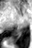

MRI slice; Medial temporal lobe
{"posterior_hippocampus": ["rect(16, 31, 21, 37)", "rect(6, 39, 17, 42)"]}